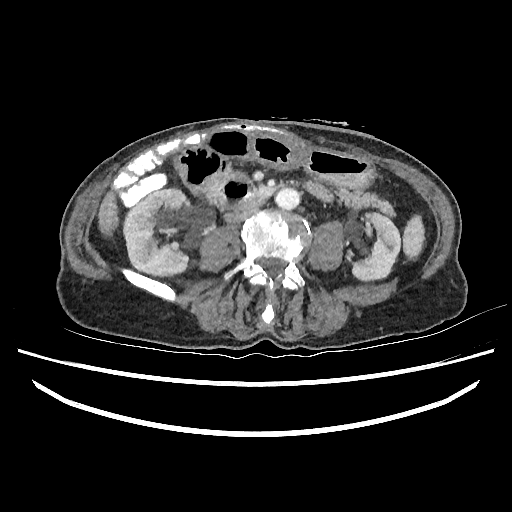

Abdomen. CT slice. 512x512 px.

Liver = l=99, t=192, r=118, b=233.
Kidney = l=124, t=190, r=188, b=275; l=352, t=213, r=400, b=279.